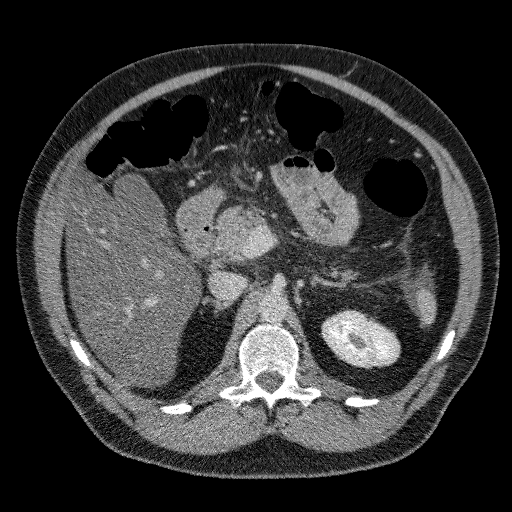

CT scan slice
Kidney — (x1=323, y1=311, x2=398, y2=366).
Liver — (x1=66, y1=182, x2=199, y2=385).